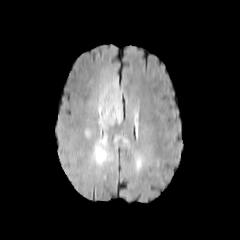
FLAIR MR.
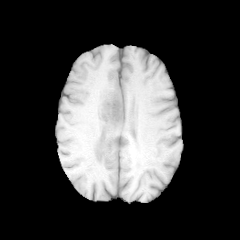
Same slice, T1-weighted magnetic resonance.
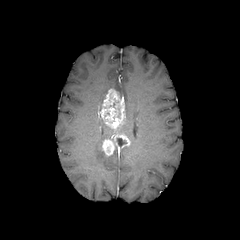
Post-contrast T1-weighted magnetic resonance.
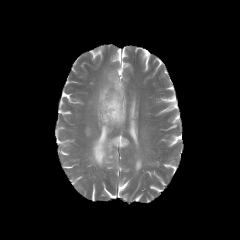
T2-weighted MRI.
Image size 240x240
The non-enhancing tumor core is at box(117, 137, 127, 147). 3 edema regions are bounded by box(93, 112, 112, 165); box(135, 155, 142, 168); box(98, 82, 120, 109). 2 enhancing tumor regions are located at box(99, 88, 125, 128); box(102, 134, 130, 155).